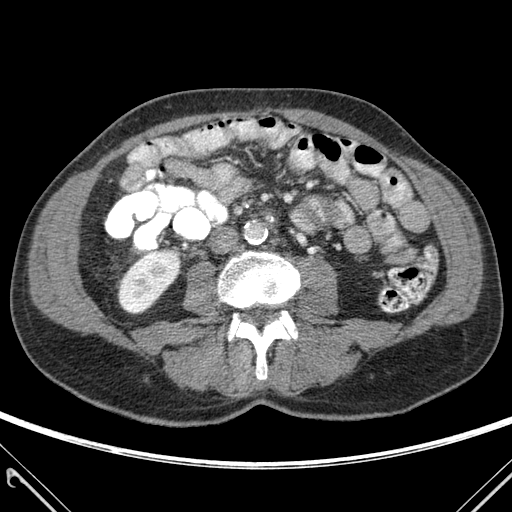 CT slice | Abdomen
kidney: bbox(120, 251, 178, 312) | bone: bbox(218, 252, 299, 307); bbox(229, 311, 296, 379)